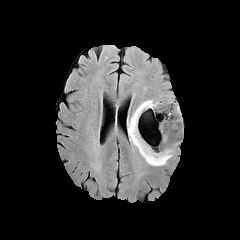
FLAIR MRI.
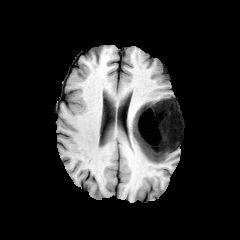
T1-weighted MRI.
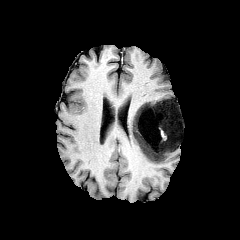
Post-contrast T1-weighted magnetic resonance of the same slice.
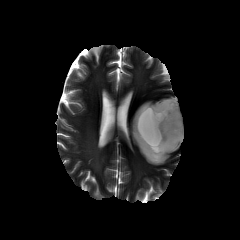
T2-weighted MR.
Brain; 240x240
Non-enhancing tumor core: <bbox>134, 101, 180, 158</bbox>.
Edema: <bbox>127, 99, 181, 165</bbox>, <bbox>158, 97, 181, 135</bbox>.